Slice 75/155. Image size 240x240.
FLAIR MR image.
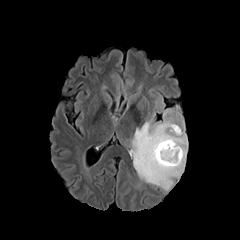
T1-weighted MRI.
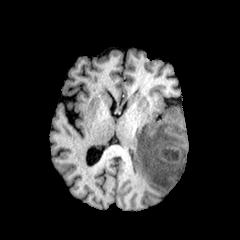
Post-contrast T1-weighted MR.
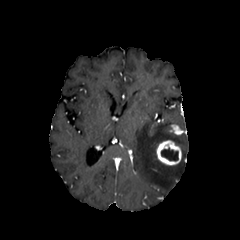
T2-weighted MR.
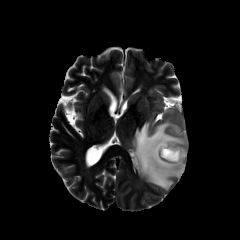
The non-enhancing tumor core is at box(161, 147, 178, 161). The edema lies within box(132, 120, 188, 190). 2 enhancing tumor regions appear at box(156, 140, 181, 165); box(170, 124, 183, 134).